CT | Image size 512x512 | Slice 61/93 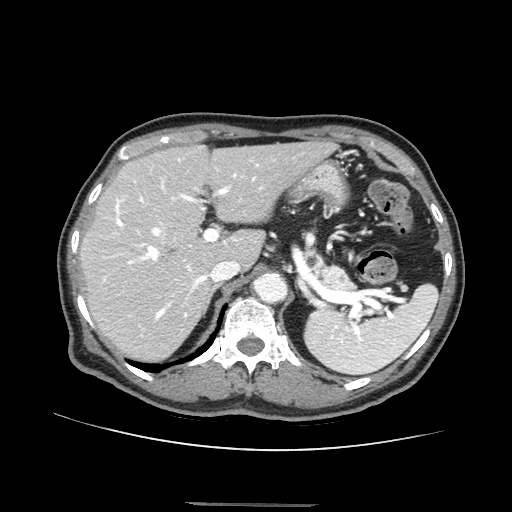

<segmentation>
  <pancreas>region(315, 262, 352, 290)</pancreas>
</segmentation>